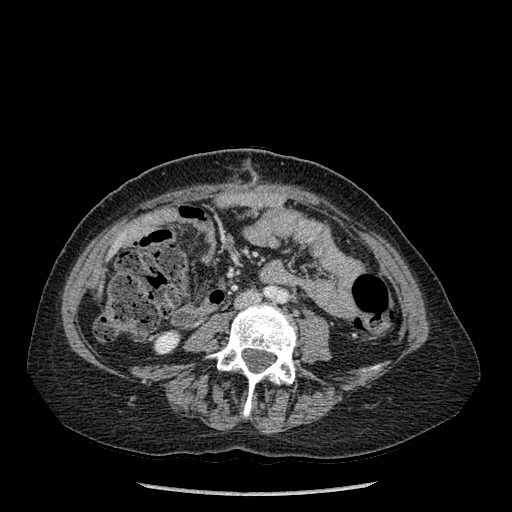
Computed tomography, 512x512

The kidney is bounded by (x1=155, y1=333, x2=178, y2=353). The liver is at (x1=109, y1=236, x2=122, y2=250). 2 bone regions are bounded by (x1=362, y1=365, x2=380, y2=371), (x1=208, y1=303, x2=296, y2=416).